FLAIR MR.
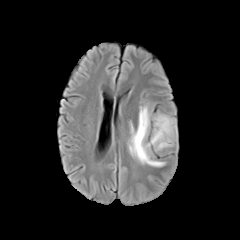
T1-weighted MR.
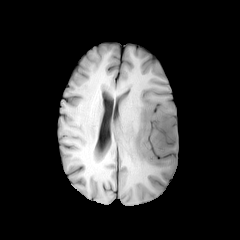
Post-contrast T1-weighted MR image.
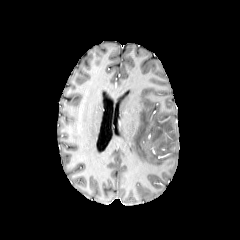
T2-weighted MR image.
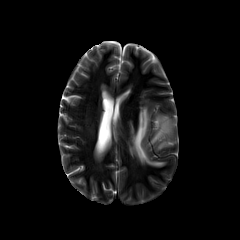
Brain.
Findings:
- edema: left=126, top=100, right=177, bottom=167